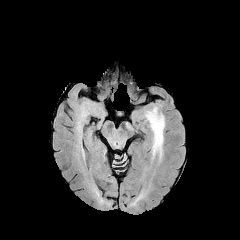
FLAIR MR.
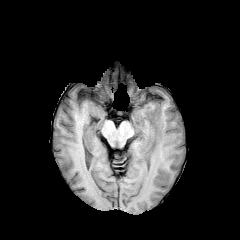
T1-weighted MR image of the same slice.
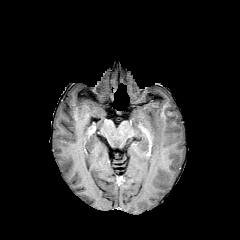
Post-contrast T1-weighted magnetic resonance.
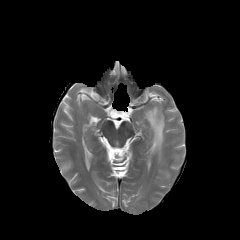
T2-weighted MRI.
240x240
Edema: bounding box (139, 106, 166, 162).